Slice 78 of 155. 240x240.
FLAIR magnetic resonance.
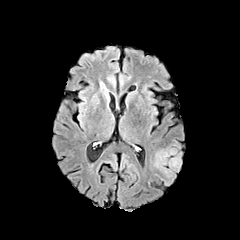
T1-weighted MRI.
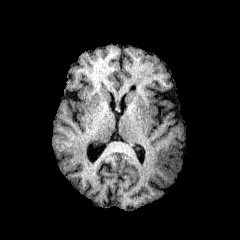
Post-contrast T1-weighted magnetic resonance.
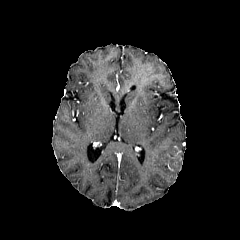
T2-weighted magnetic resonance.
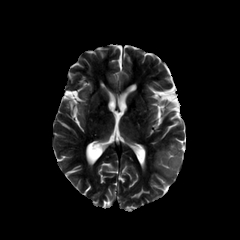
Edema: box(149, 147, 176, 185).
Non-enhancing tumor core: box(160, 144, 182, 173).